512x512. Slice 88 of 260. CT image.
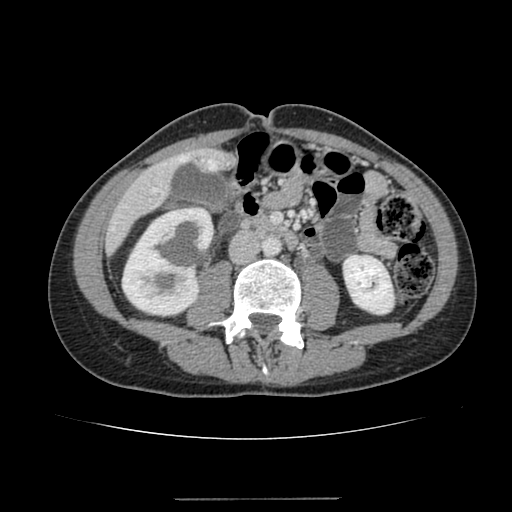
kidney:
  - l=343, t=255, r=393, b=313
  - l=122, t=208, r=212, b=314
liver:
  - l=105, t=149, r=235, b=254